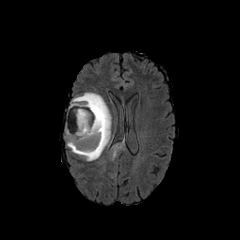
FLAIR MR image.
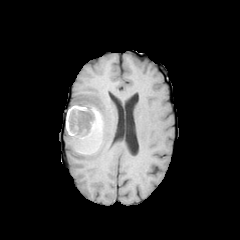
T1-weighted magnetic resonance.
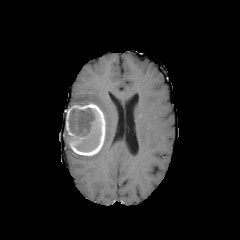
Post-contrast T1-weighted MR of the same slice.
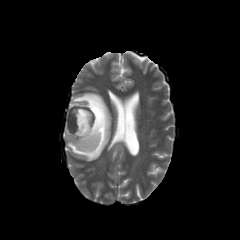
T2-weighted MRI.
Image size 240x240
3 non-enhancing tumor core regions are located at {"x1": 78, "y1": 102, "x2": 102, "y2": 111}, {"x1": 69, "y1": 108, "x2": 97, "y2": 137}, {"x1": 77, "y1": 126, "x2": 101, "y2": 149}. The enhancing tumor is bounded by {"x1": 66, "y1": 103, "x2": 105, "y2": 156}. The edema is located at {"x1": 70, "y1": 92, "x2": 111, "y2": 161}.